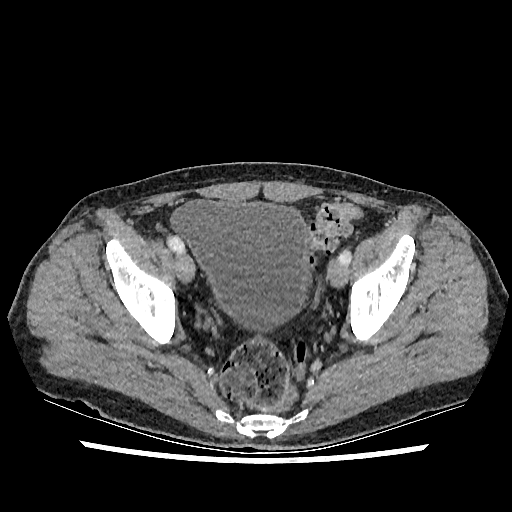
Computed tomography
The urinary bladder lies within [176,198,313,333].